Liver, CT slice, Slice 46/49 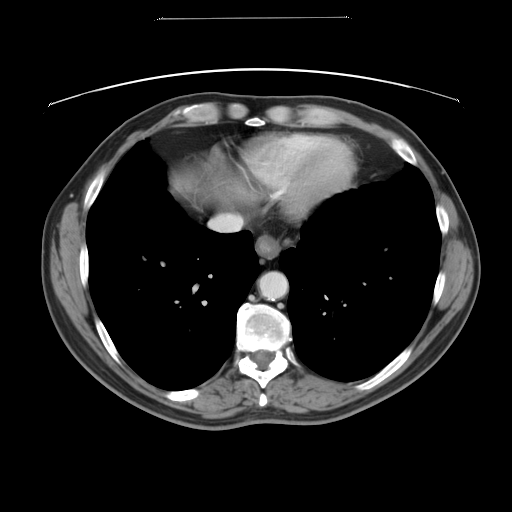
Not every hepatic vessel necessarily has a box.
{
  "hepatic_vessel": [
    "box(212, 216, 241, 229)"
  ]
}